CT scan slice | Image size 512x512 | Slice index 44
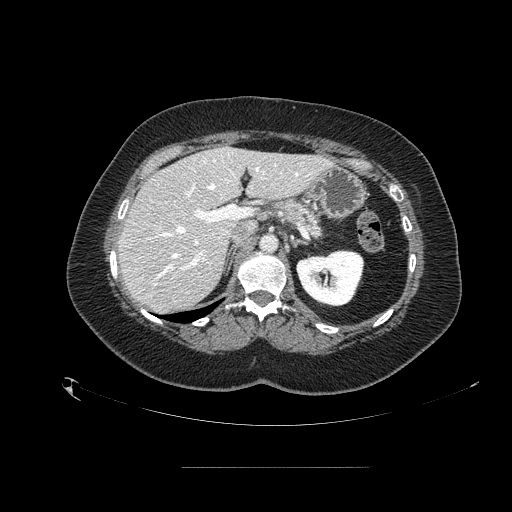

Pancreas: (270,197,324,241).
Pancreatic tumor: (285,205,300,218).